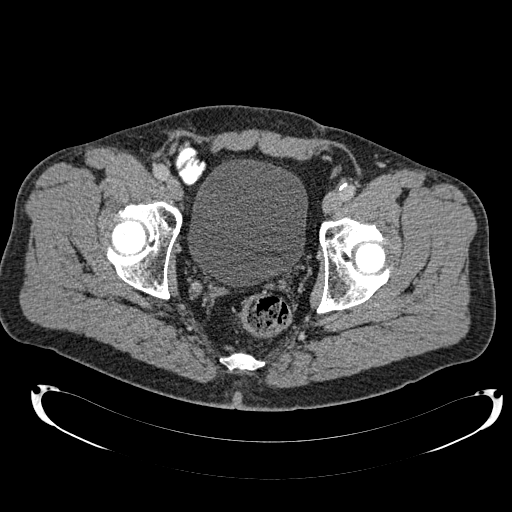
CT image
<segmentation>
  <urinary_bladder>188:159:307:286</urinary_bladder>
</segmentation>